CT scan slice

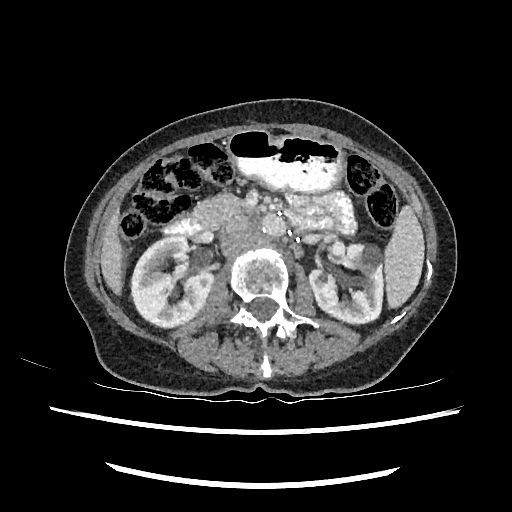
Kidney: {"x1": 132, "y1": 237, "x2": 212, "y2": 326}, {"x1": 310, "y1": 244, "x2": 383, "y2": 322}.
Liver: {"x1": 101, "y1": 211, "x2": 121, "y2": 292}.